FLAIR magnetic resonance.
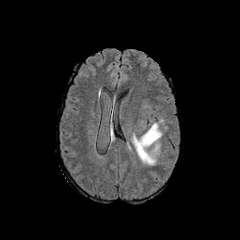
T1-weighted MR.
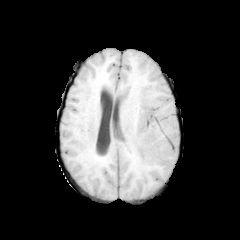
Post-contrast T1-weighted MRI.
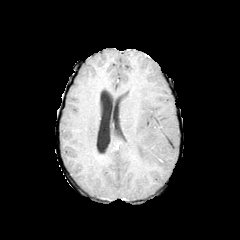
T2-weighted MRI.
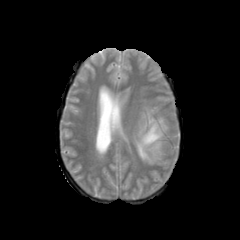
240x240 px, Brain
Edema at region(132, 118, 166, 165).